Field of view 404x404 mm; CT image; Slice index 389 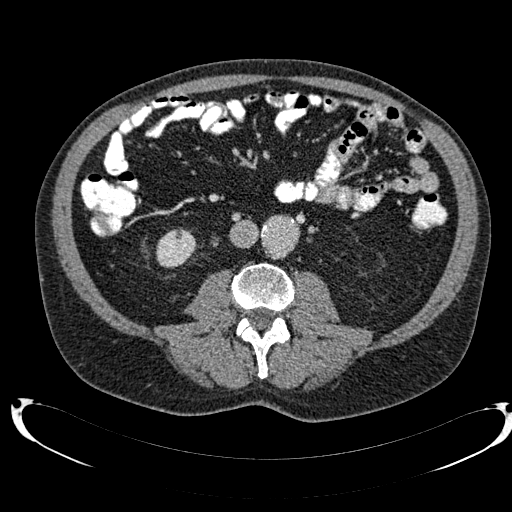 kidney: x1=156, y1=236, x2=195, y2=267